CT scan slice; Liver 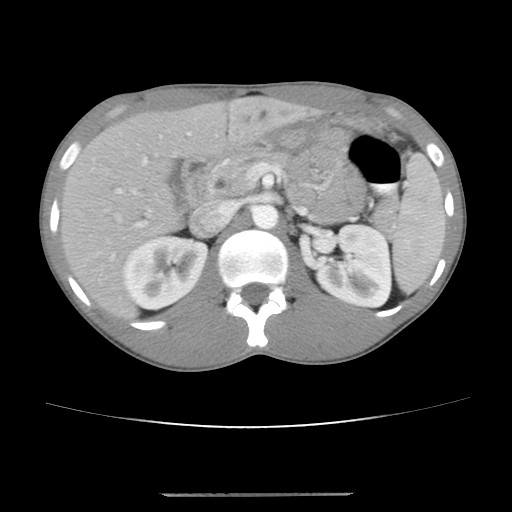
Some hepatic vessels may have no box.
Hepatic vessel = region(144, 160, 146, 163); region(139, 223, 145, 226); region(118, 190, 121, 191).
Liver tumor = region(259, 111, 267, 119).